Computed tomography. Slice 84/466. 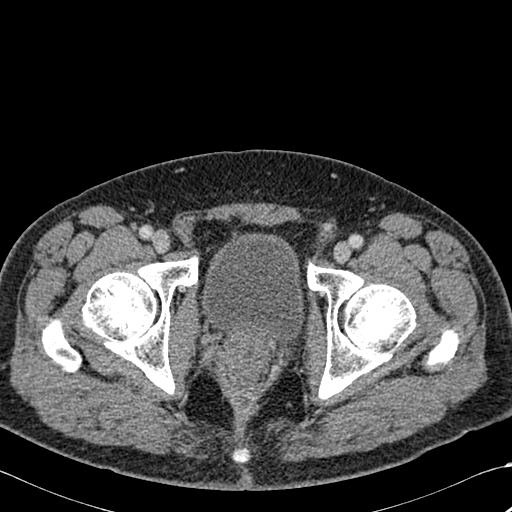
Bone = 82 257 197 393, 427 330 458 365, 307 264 416 398, 42 320 80 371.